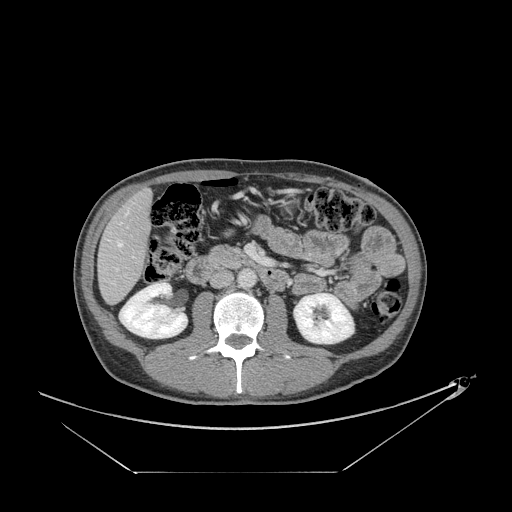
Abdomen | 512x512 | Computed tomography

{
  "pancreas": [
    "212:246:240:265"
  ]
}